Slice 227 of 427 | Computed tomography | 512x512

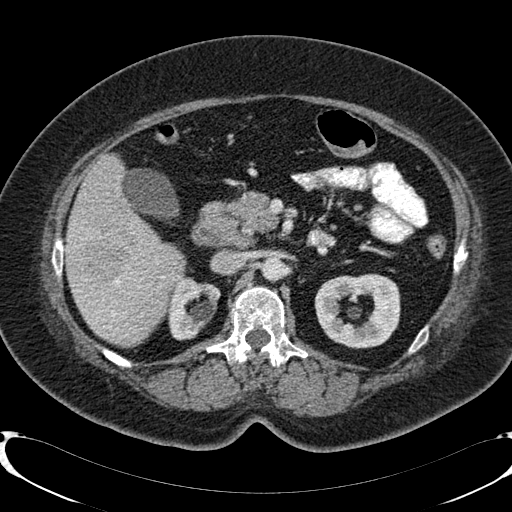
Segmented structures:
• kidney: 169:279:219:338, 315:275:399:347
• liver: 67:155:183:345
• liver lesion: 85:244:126:278